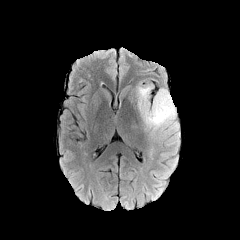
FLAIR MR image.
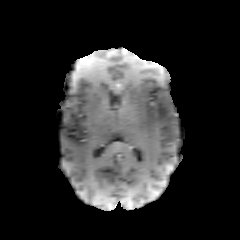
T1-weighted MR.
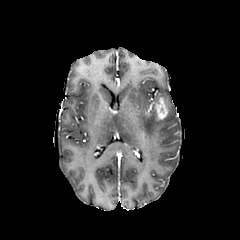
Post-contrast T1-weighted MRI.
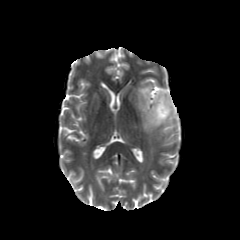
T2-weighted MR image.
Segmented structures:
• enhancing tumor: {"x1": 154, "y1": 97, "x2": 168, "y2": 121}
• edema: {"x1": 166, "y1": 157, "x2": 177, "y2": 164}, {"x1": 136, "y1": 83, "x2": 180, "y2": 159}